CT | Lower abdomen
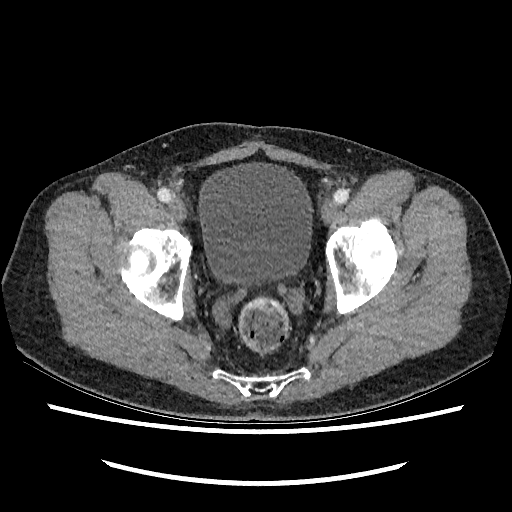
<segmentation>
  <urinary_bladder>box=[199, 162, 313, 292]</urinary_bladder>
</segmentation>